Brain
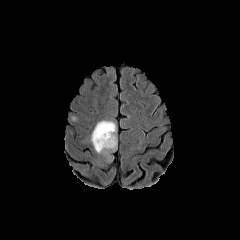
FLAIR magnetic resonance.
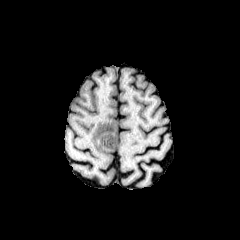
T1-weighted MRI of the same slice.
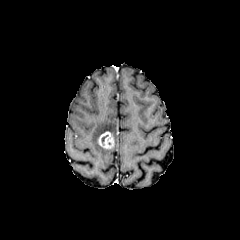
Post-contrast T1-weighted MRI.
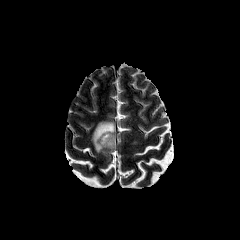
T2-weighted magnetic resonance.
The edema lies within region(91, 121, 115, 152). The enhancing tumor is bounded by region(97, 131, 115, 149).